Hippocampus. MR image.

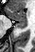
The posterior hippocampus is bounded by box(17, 20, 27, 28). The anterior hippocampus is located at box(8, 7, 27, 20).